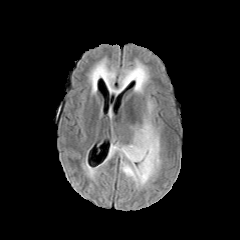
FLAIR MR image.
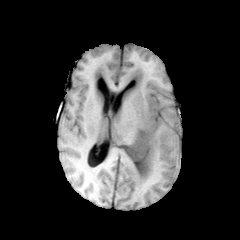
T1-weighted MR image.
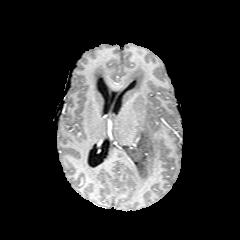
Post-contrast T1-weighted MR image.
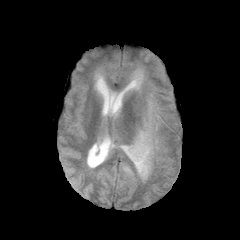
T2-weighted MR of the same slice.
240x240 px
edema: x1=106, y1=95, x2=162, y2=186; x1=112, y1=60, x2=149, y2=93; x1=90, y1=66, x2=109, y2=86 | non-enhancing tumor core: x1=115, y1=134, x2=149, y2=179